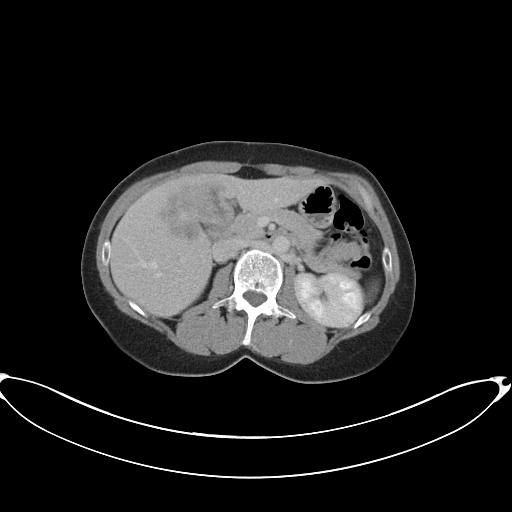
CT slice, 512x512, Liver

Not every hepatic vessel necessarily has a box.
<segmentation>
  <hepatic_vessel>box(140, 260, 157, 268); box(182, 259, 183, 261); box(155, 273, 160, 278)</hepatic_vessel>
  <liver_tumor>box(164, 192, 194, 218); box(177, 184, 234, 239)</liver_tumor>
</segmentation>